CT image
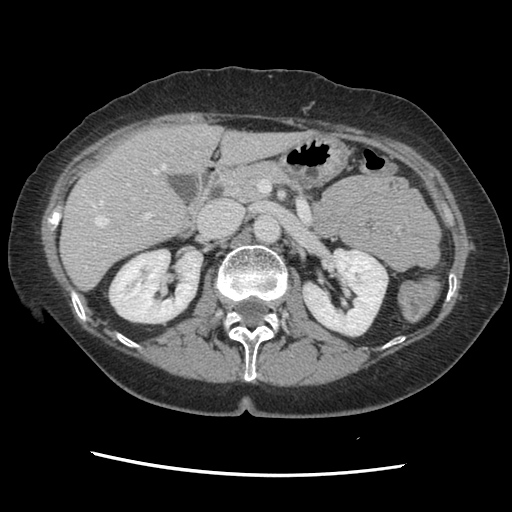

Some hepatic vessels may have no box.
hepatic vessel: 100:199:102:204, 153:169:158:173, 128:184:129:185, 95:217:108:226, 92:242:94:244, 161:164:165:169, 90:202:95:208, 143:213:151:217